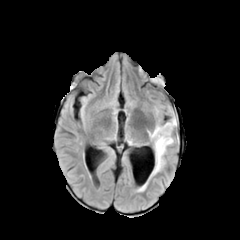
FLAIR magnetic resonance.
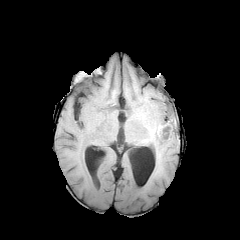
Same slice, T1-weighted MRI.
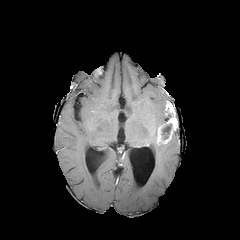
Same slice, post-contrast T1-weighted MRI.
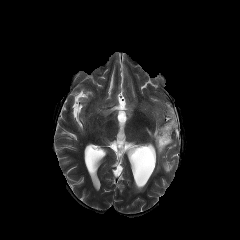
T2-weighted magnetic resonance of the same slice.
Head. 240x240.
Non-enhancing tumor core at (left=160, top=123, right=172, bottom=139).
Edema at (left=147, top=116, right=173, bottom=176).
Enhancing tumor at (left=156, top=128, right=171, bottom=143), (left=168, top=104, right=177, bottom=129).